Slice 34/135; CT image; Abdomen 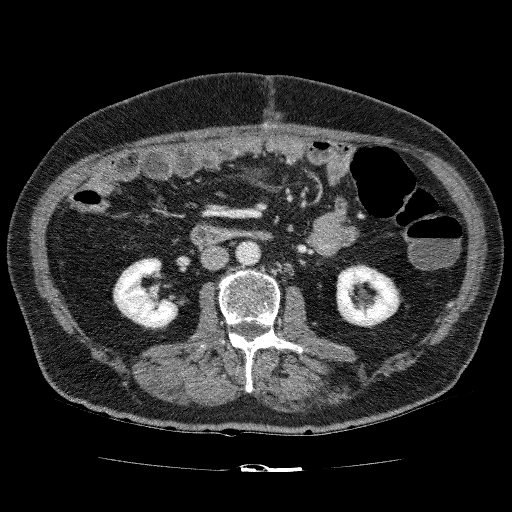 Kidney: x1=337, y1=265, x2=399, y2=326; x1=113, y1=258, x2=177, y2=328.